Slice 366 of 671, Abdomen, CT scan slice, 512x512
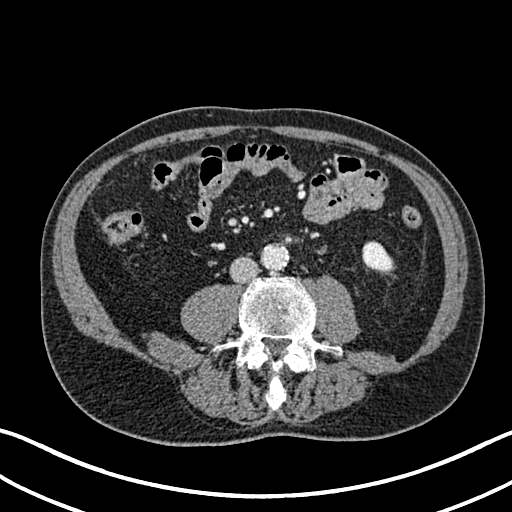
• kidney: region(363, 242, 391, 270)